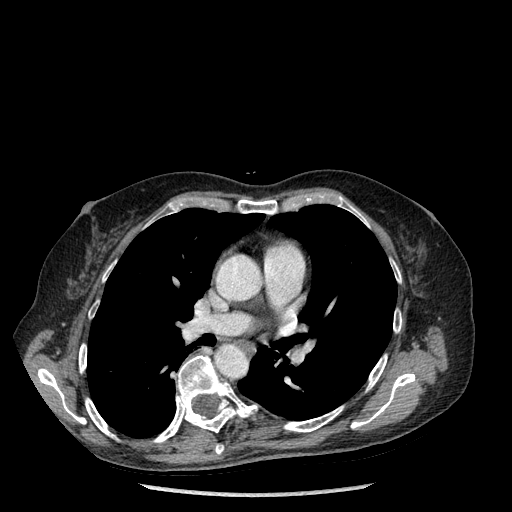
512x512, CT scan slice

Lung — 238:204:396:419, 87:208:264:438.
Bone — 85:398:117:439, 283:406:343:432, 145:202:177:226, 215:444:223:454, 153:355:257:442, 366:354:387:391, 337:196:369:227, 37:368:86:424, 351:373:415:429, 88:300:98:318, 390:259:401:282, 79:344:86:373, 237:199:277:214, 102:262:114:281, 393:309:401:332.